CT image | Field of view 432x432 mm | 512x512
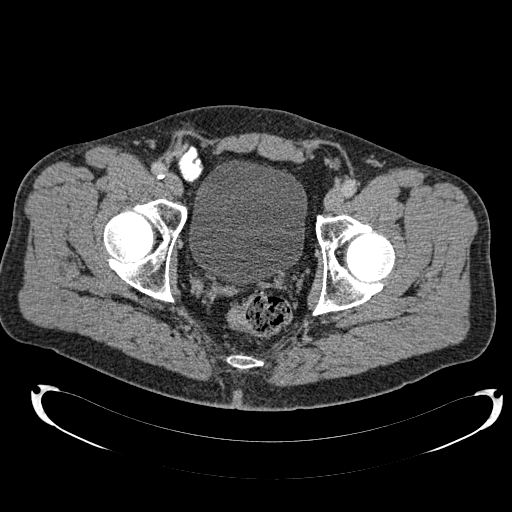 The urinary bladder is located at 189, 160, 307, 285.